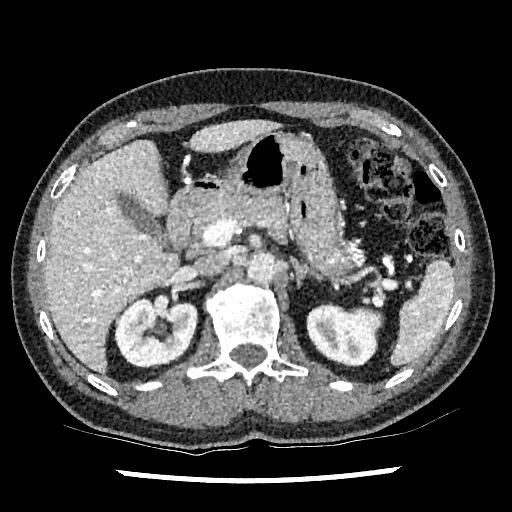
Computed tomography | Image size 512x512

Liver: bounding box <box>191,119,278,151</box>, <box>45,140,179,373</box>.
Kidney: bounding box <box>308,306,378,364</box>, <box>116,297,195,365</box>.